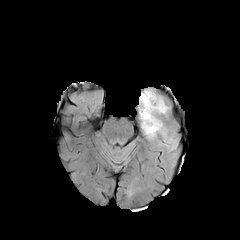
FLAIR MRI.
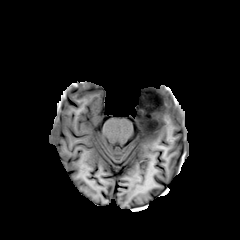
T1-weighted MR.
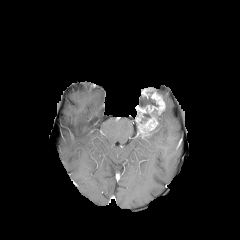
Post-contrast T1-weighted MRI of the same slice.
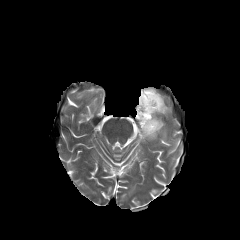
T2-weighted MR.
Head.
Enhancing tumor at x1=136, y1=88, x2=165, y2=136.
Edema at x1=145, y1=120, x2=163, y2=139.
Non-enhancing tumor core at x1=139, y1=96, x2=158, y2=106.